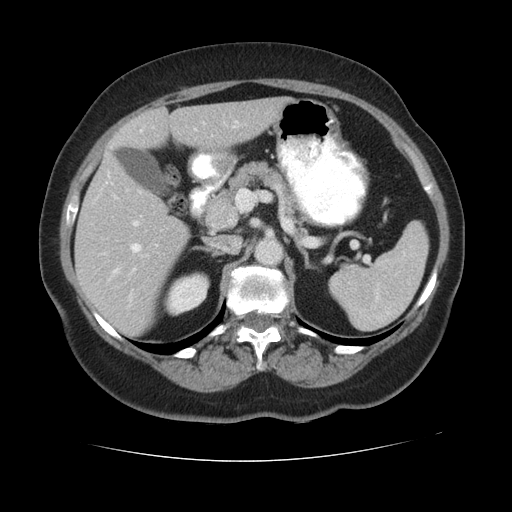

CT slice
Pancreatic tumor at <bbox>206, 197, 237, 230</bbox>.
Pancreas at <bbox>207, 161, 297, 218</bbox>.